CT scan slice, 512x512

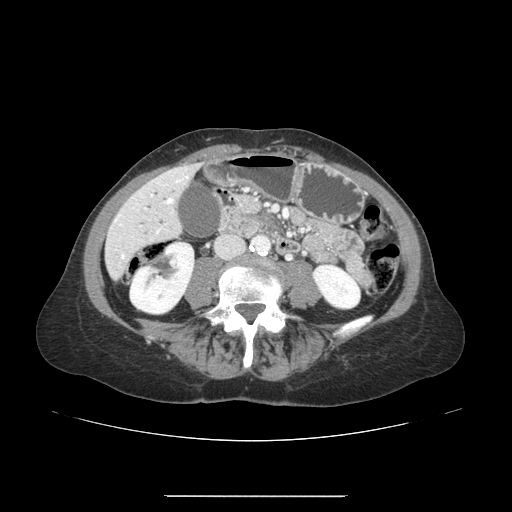 The pancreas is at 258:220:274:228. The pancreatic tumor appears at 253:215:269:223.